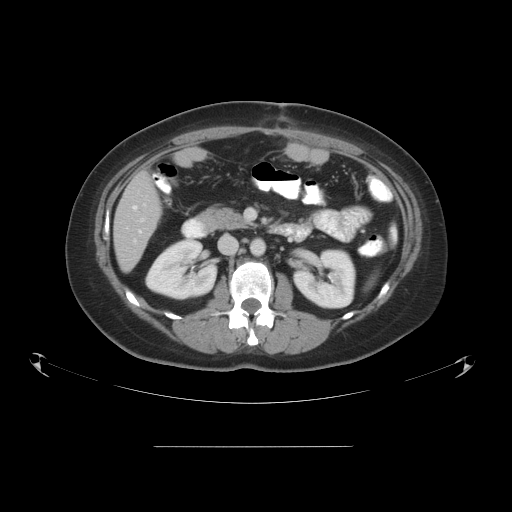

CT
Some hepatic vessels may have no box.
Annotated regions:
- hepatic vessel: left=140, top=218, right=145, bottom=220; left=134, top=239, right=136, bottom=242; left=133, top=205, right=136, bottom=209; left=143, top=203, right=145, bottom=205; left=139, top=229, right=141, bottom=232